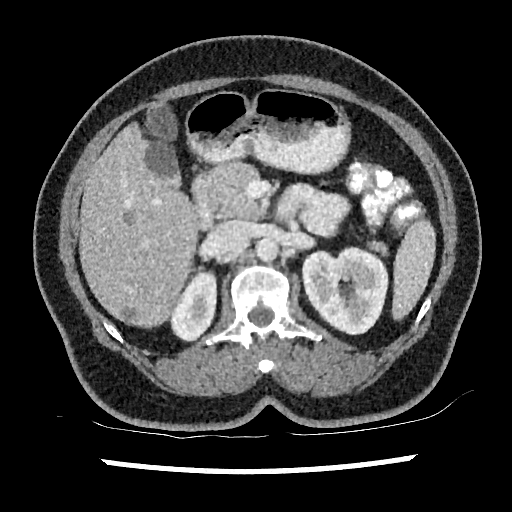
CT
Segmented structures:
* kidney: (x1=298, y1=248, x2=387, y2=333), (x1=172, y1=274, x2=215, y2=339)
* liver: (x1=79, y1=124, x2=196, y2=325)
* hepatic lesion: (x1=123, y1=211, x2=133, y2=224), (x1=124, y1=307, x2=135, y2=317), (x1=145, y1=141, x2=178, y2=178)